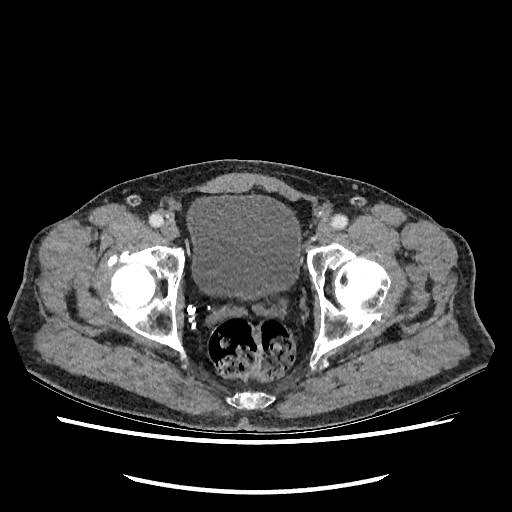 CT.

The urinary bladder lies within bbox=[187, 194, 302, 299].